MRI | Image size 36x48

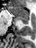
Posterior hippocampus — (20,20,28,23).
Anterior hippocampus — (10,6,28,19).